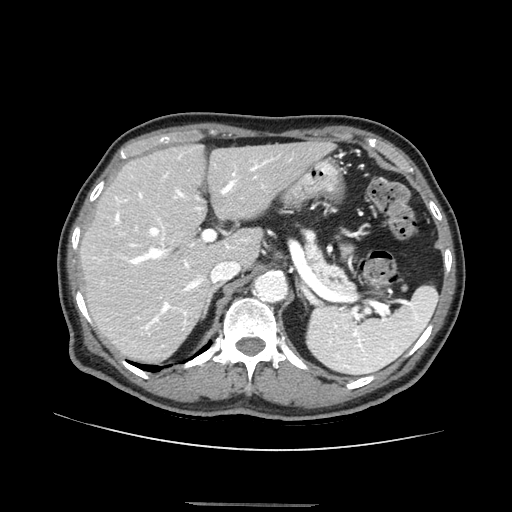
CT slice | 512x512
Findings:
* pancreas: x1=306 y1=232 x2=354 y2=294